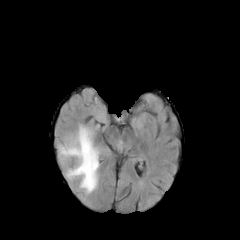
FLAIR MR image.
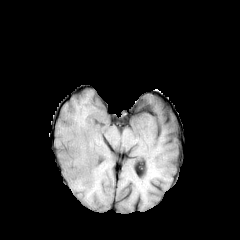
T1-weighted MRI of the same slice.
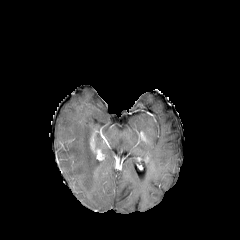
Post-contrast T1-weighted MR image.
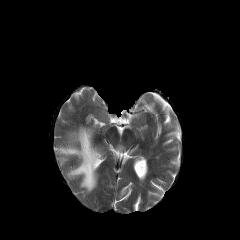
T2-weighted MR image.
The edema appears at [x1=59, y1=125, x2=99, y2=193].